CT scan slice | Slice index 421 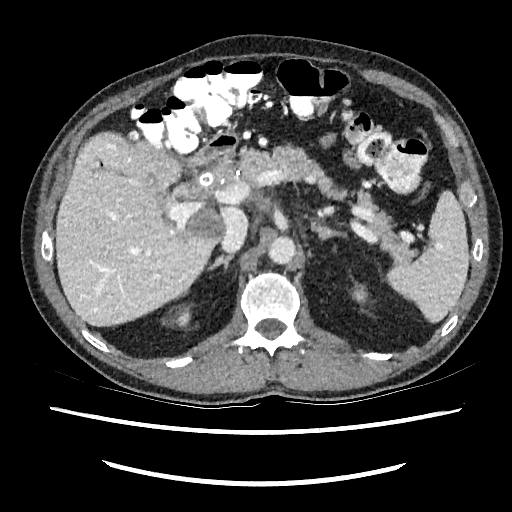 2 liver regions are bounded by left=169, top=183, right=188, bottom=199; left=56, top=133, right=219, bottom=325. 3 hepatic lesion regions appear at left=177, top=183, right=190, bottom=196; left=188, top=209, right=222, bottom=239; left=214, top=161, right=231, bottom=182.